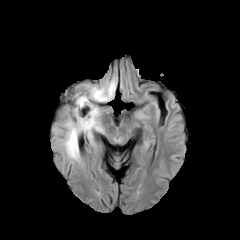
FLAIR MR image.
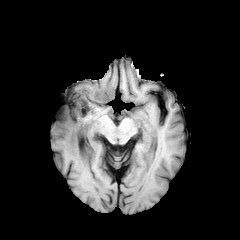
T1-weighted MR image of the same slice.
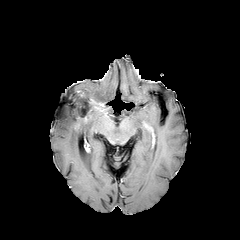
Same slice, post-contrast T1-weighted MRI.
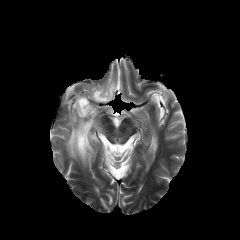
T2-weighted magnetic resonance of the same slice.
<segmentation>
  <edema>{"x1": 52, "y1": 77, "x2": 117, "y2": 164}</edema>
</segmentation>